Head
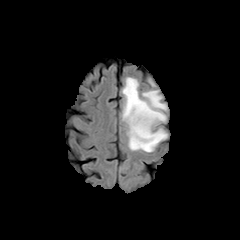
FLAIR magnetic resonance.
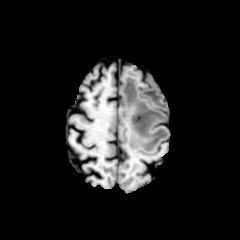
T1-weighted MR image of the same slice.
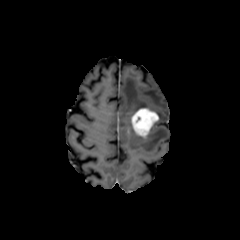
Post-contrast T1-weighted magnetic resonance of the same slice.
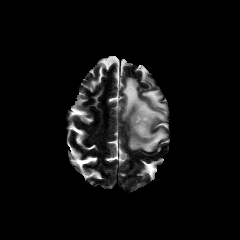
Same slice, T2-weighted MR.
<segmentation>
  <edema>x1=121, y1=77, x2=167, y2=152</edema>
  <enhancing_tumor>x1=131, y1=108, x2=159, y2=138</enhancing_tumor>
</segmentation>